Brain | Slice 105 of 155
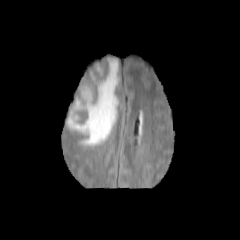
FLAIR MRI.
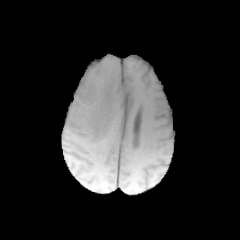
Same slice, T1-weighted MR image.
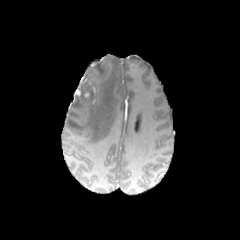
Post-contrast T1-weighted magnetic resonance of the same slice.
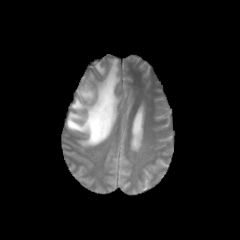
T2-weighted MRI.
Non-enhancing tumor core: <box>75,69,98,108</box>.
Edema: <box>67,58,120,146</box>, <box>94,64,104,74</box>.